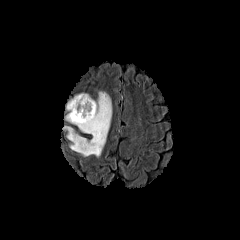
FLAIR magnetic resonance.
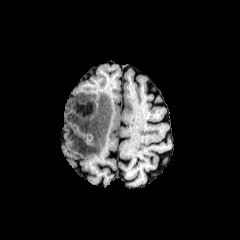
T1-weighted magnetic resonance.
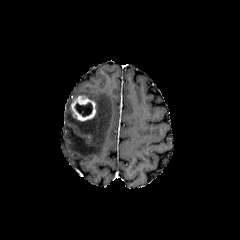
Post-contrast T1-weighted MRI.
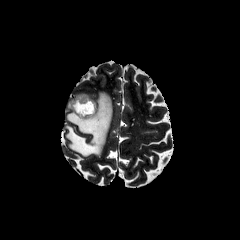
Same slice, T2-weighted MRI.
<segmentation>
  <enhancing_tumor>x1=70 y1=95 x2=95 y2=121</enhancing_tumor>
  <edema>x1=62 y1=91 x2=112 y2=156</edema>
  <non-enhancing_tumor_core>x1=74 y1=102 x2=92 y2=117</non-enhancing_tumor_core>
</segmentation>